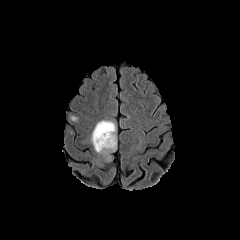
FLAIR magnetic resonance.
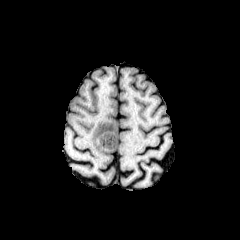
T1-weighted MR of the same slice.
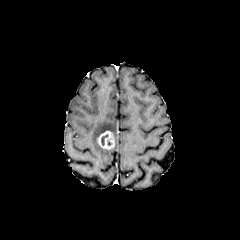
Post-contrast T1-weighted MR image.
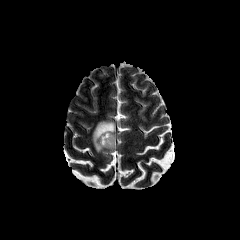
T2-weighted MR image.
Image size 240x240.
The edema is bounded by (91, 120, 115, 154). The enhancing tumor is bounded by (97, 131, 115, 150).